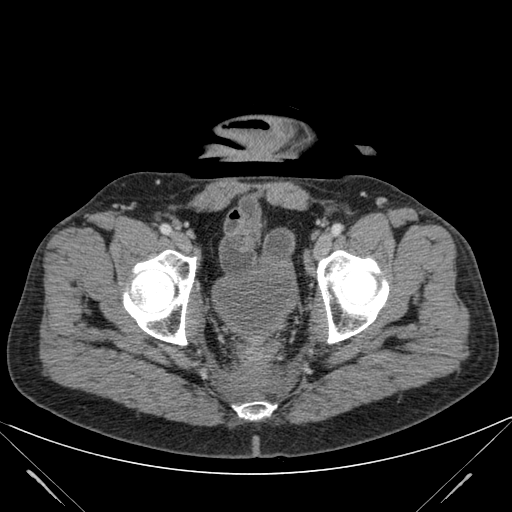 Computed tomography; Pelvis
urinary bladder: [212, 257, 298, 339]